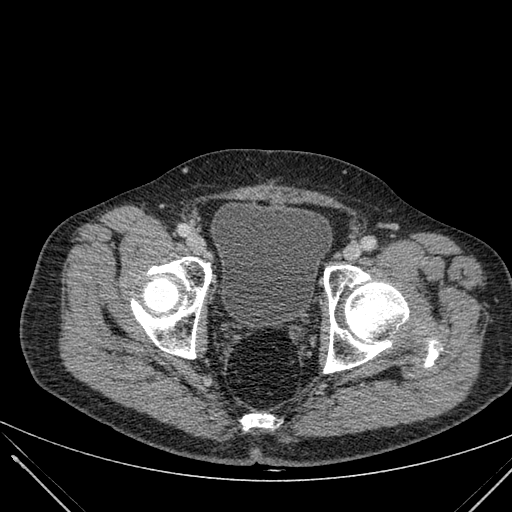

CT image | Image size 512x512
urinary bladder: {"x1": 210, "y1": 204, "x2": 332, "y2": 324}